Slice 78 of 155, Field of view 240 mm wide, 1.00 mm slice spacing
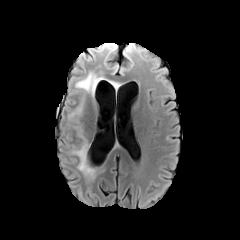
FLAIR MR image.
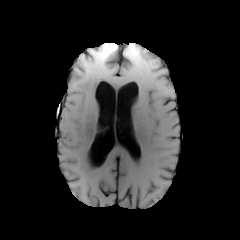
T1-weighted MRI.
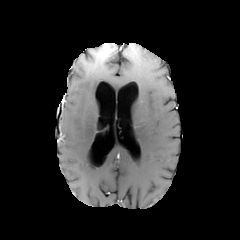
Same slice, post-contrast T1-weighted magnetic resonance.
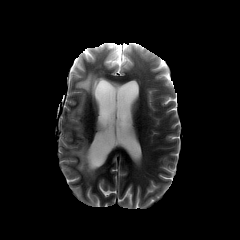
T2-weighted MR image.
edema: rect(104, 46, 140, 73); rect(73, 142, 95, 177); rect(80, 54, 95, 61); rect(74, 72, 104, 95) | enhancing tumor: rect(103, 46, 114, 57) | non-enhancing tumor core: rect(86, 44, 117, 62)